Abdomen, CT 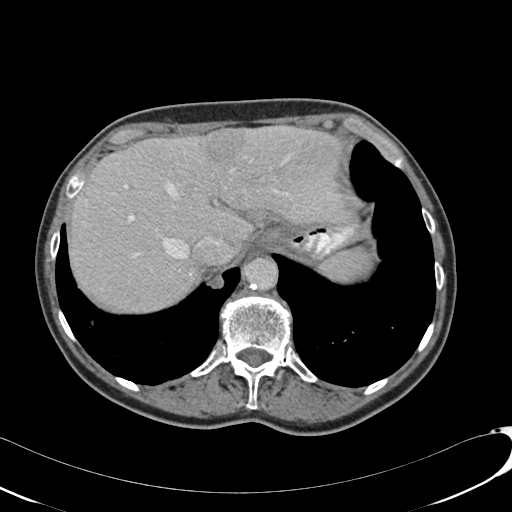 liver lesion: (132, 296, 139, 304), (206, 129, 245, 164) | liver: (71, 126, 347, 311)